FLAIR magnetic resonance.
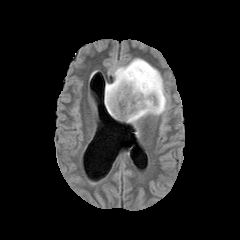
T1-weighted magnetic resonance.
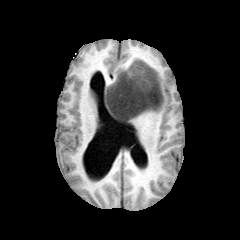
Post-contrast T1-weighted MRI.
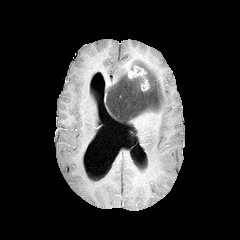
T2-weighted magnetic resonance.
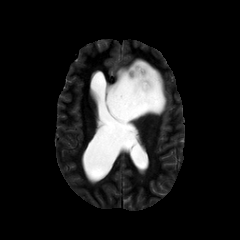
Brain.
Enhancing tumor = <box>123,63,150,91</box>.
Non-enhancing tumor core = <box>105,62,163,122</box>.
Edema = <box>105,57,169,124</box>.